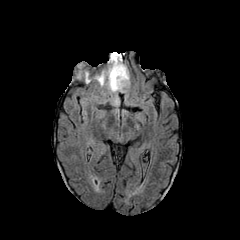
FLAIR MRI.
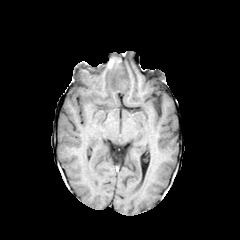
Same slice, T1-weighted magnetic resonance.
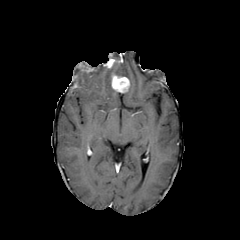
Post-contrast T1-weighted magnetic resonance.
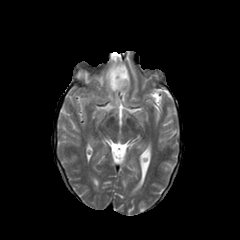
Same slice, T2-weighted magnetic resonance.
240x240 px, Brain
2 enhancing tumor regions appear at <box>106,54,122,68</box>, <box>111,70,129,92</box>. 2 non-enhancing tumor core regions are located at <box>80,63,92,73</box>, <box>103,64,127,85</box>. 2 edema regions are bounded by <box>114,63,129,79</box>, <box>78,67,119,105</box>.